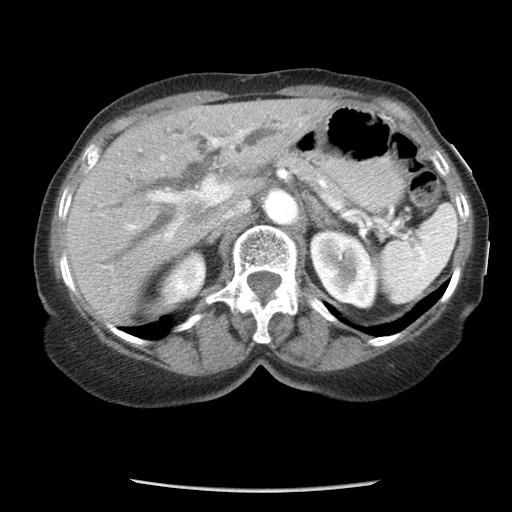
Computed tomography
The pancreas is at (left=278, top=154, right=343, bottom=197).